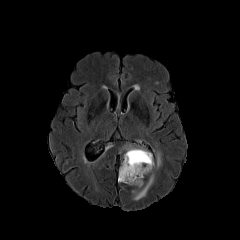
FLAIR MRI.
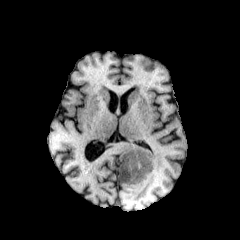
T1-weighted magnetic resonance.
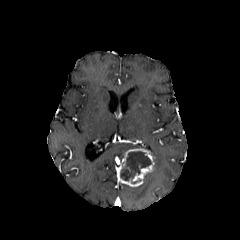
Post-contrast T1-weighted MR.
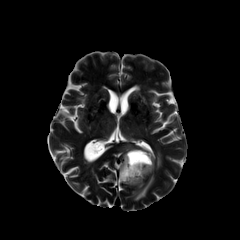
T2-weighted MRI of the same slice.
Head.
Annotated regions:
* non-enhancing tumor core: box=[121, 150, 151, 180]
* edema: box=[134, 173, 154, 200]; box=[156, 151, 161, 168]
* enhancing tumor: box=[118, 147, 154, 186]